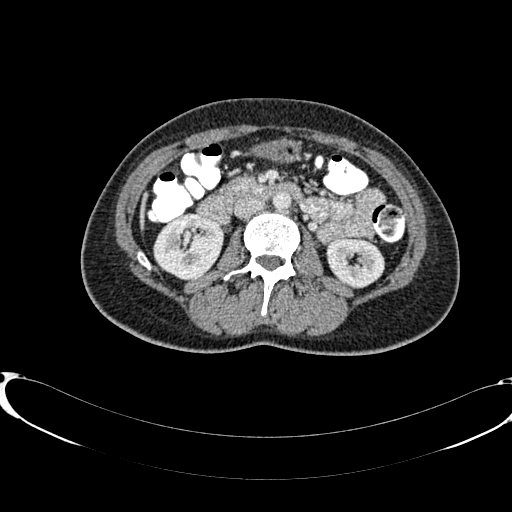

CT. <segmentation>
  <kidney>155:215:222:278, 328:240:383:286</kidney>
  <liver>140:193:147:228</liver>
</segmentation>